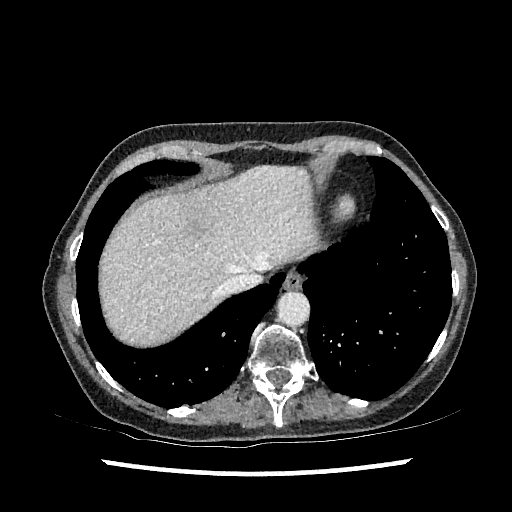
CT slice
hepatic_lesion:
  - (190, 222, 204, 238)
liver:
  - (99, 167, 313, 344)